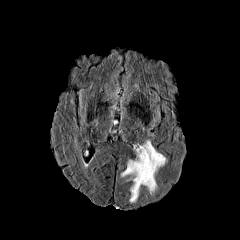
FLAIR magnetic resonance.
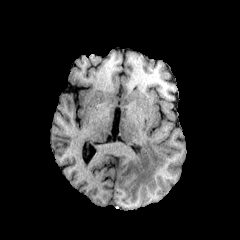
T1-weighted magnetic resonance.
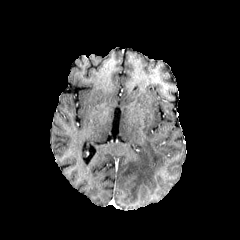
Post-contrast T1-weighted MR image of the same slice.
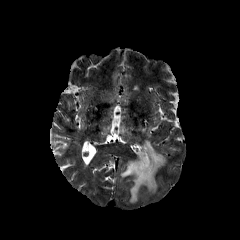
T2-weighted MR.
<segmentation>
  <edema>[120,140,167,203]</edema>
</segmentation>